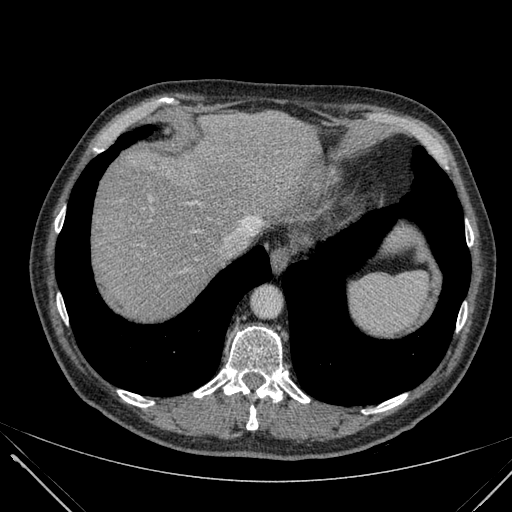 CT slice.
{"liver": ["(left=92, top=111, right=328, bottom=321)"]}